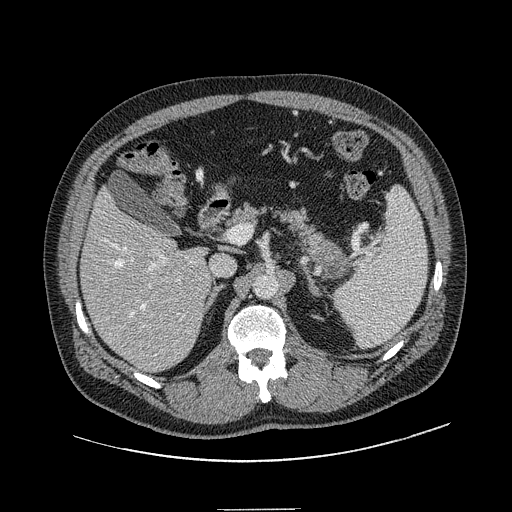
Abdomen | CT
3 pancreas regions are bounded by x1=271, y1=208, x2=349, y2=272; x1=226, y1=205, x2=267, y2=226; x1=323, y1=270, x2=341, y2=278. The pancreatic tumor is at x1=314, y1=242, x2=345, y2=275.